240x240.
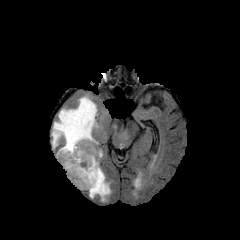
FLAIR MRI.
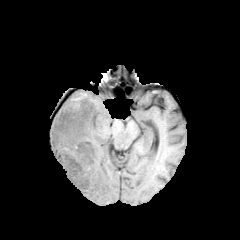
T1-weighted MR image.
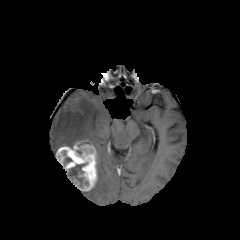
Post-contrast T1-weighted MRI.
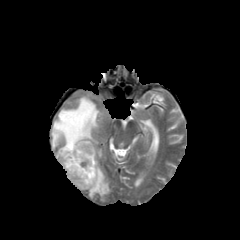
Same slice, T2-weighted MR image.
The non-enhancing tumor core appears at bbox=[69, 164, 85, 184]. The enhancing tumor appears at bbox=[55, 141, 97, 190]. The edema lies within bbox=[51, 95, 111, 201].